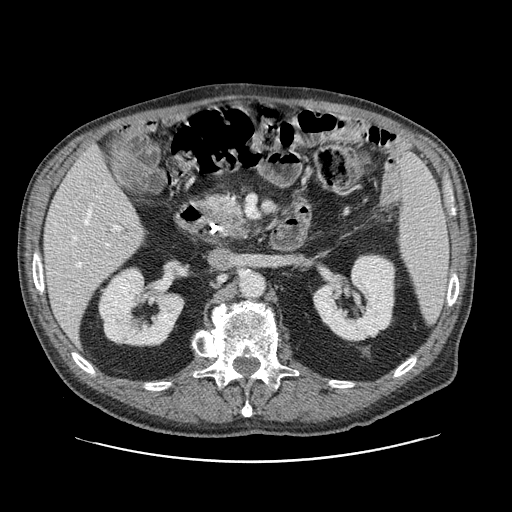 CT scan slice.

The pancreatic tumor is at [214, 208, 243, 232]. The pancreas appears at [207, 196, 247, 237].